CT, Field of view 380 mm wide, 2.50 mm slice spacing, 512x512 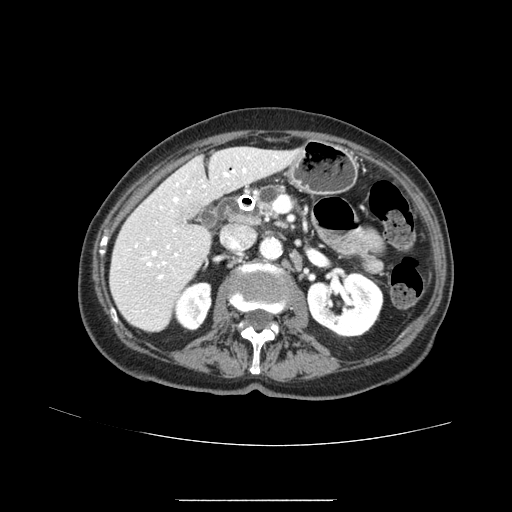

pancreas: [259,186,283,207]